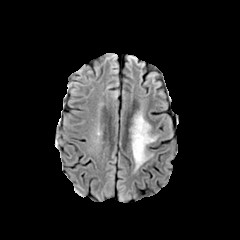
FLAIR MR.
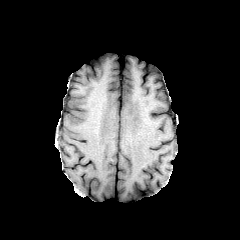
Same slice, T1-weighted MR image.
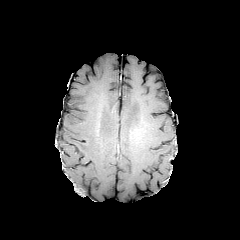
Post-contrast T1-weighted magnetic resonance.
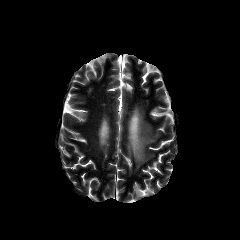
T2-weighted magnetic resonance of the same slice.
240x240
Annotated regions:
- edema: region(131, 112, 156, 168)